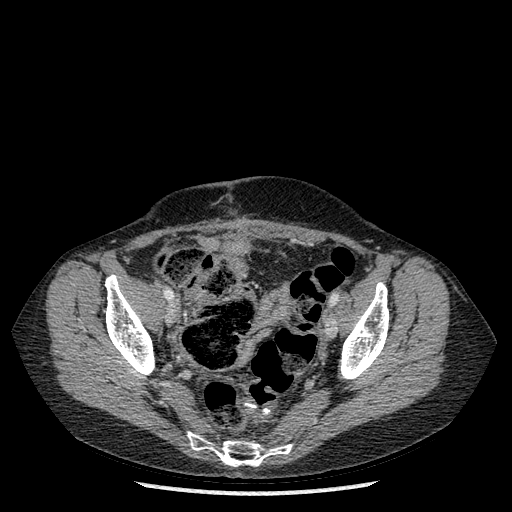
CT scan slice; 512x512 px
bone: left=340, top=282, right=388, bottom=379; left=187, top=431, right=292, bottom=466; left=105, top=274, right=154, bottom=378